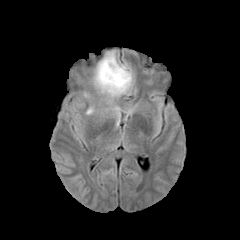
FLAIR magnetic resonance.
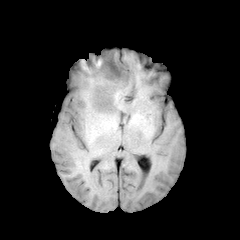
T1-weighted MR.
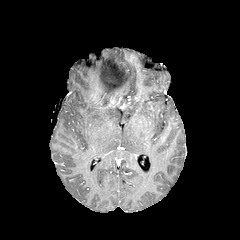
Post-contrast T1-weighted MR image.
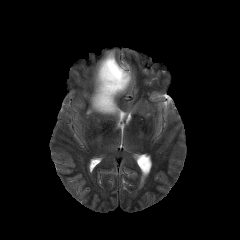
T2-weighted MR image of the same slice.
Brain
2 enhancing tumor regions are bounded by [93,86,102,103], [108,96,115,107]. The non-enhancing tumor core appears at [93,61,123,109]. The edema lies within [83,49,135,127].